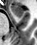
MRI

Anterior hippocampus at x1=9 y1=5 x2=23 y2=17.